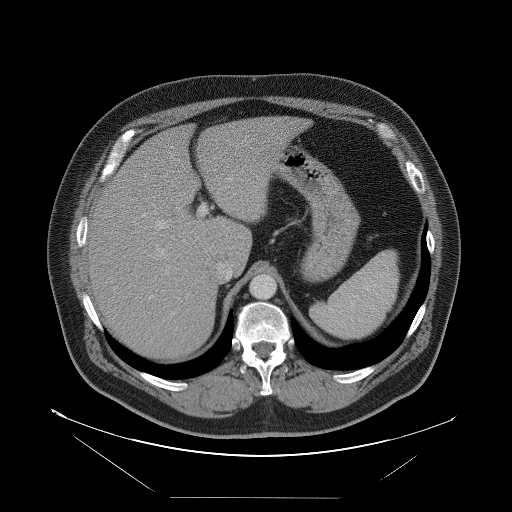

CT image
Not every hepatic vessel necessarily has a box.
12 hepatic vessel regions are located at [200, 204, 206, 214], [227, 178, 231, 180], [113, 287, 114, 289], [182, 239, 184, 241], [156, 220, 168, 229], [148, 296, 151, 298], [217, 263, 228, 268], [156, 245, 167, 258], [172, 312, 174, 314], [133, 221, 137, 224], [144, 250, 146, 252], [166, 266, 169, 273].